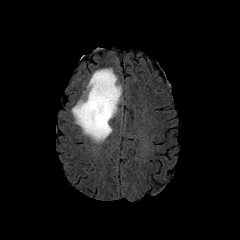
FLAIR MR.
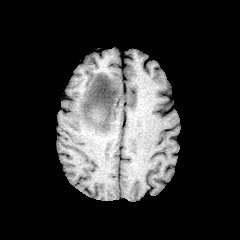
T1-weighted magnetic resonance.
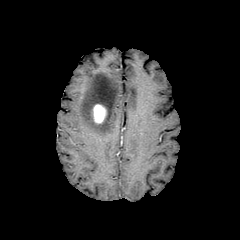
Post-contrast T1-weighted MR image.
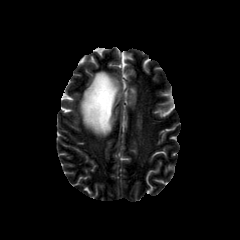
T2-weighted MRI.
240x240
edema: 69, 67, 122, 141 | enhancing tumor: 93, 104, 106, 123